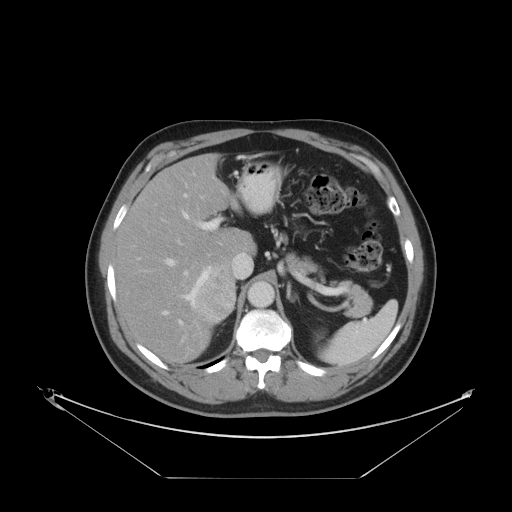 Abdomen; CT scan slice

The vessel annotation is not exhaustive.
Annotated regions:
- liver tumor: region(193, 269, 235, 323)
- hepatic vessel: region(184, 266, 211, 306); region(163, 311, 167, 314); region(184, 194, 186, 196); region(184, 271, 187, 274); region(199, 220, 217, 229); region(166, 259, 173, 265); region(182, 211, 188, 218); region(179, 321, 182, 324)